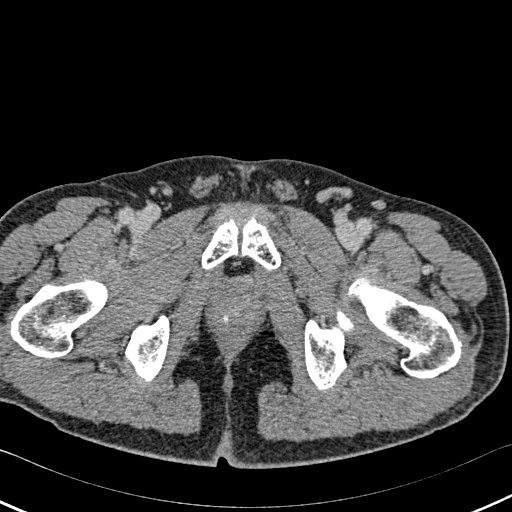
Computed tomography
<segmentation>
  <bone>region(202, 218, 280, 270); region(0, 280, 106, 357); region(305, 278, 461, 388); region(125, 316, 168, 380)</bone>
</segmentation>